Computed tomography 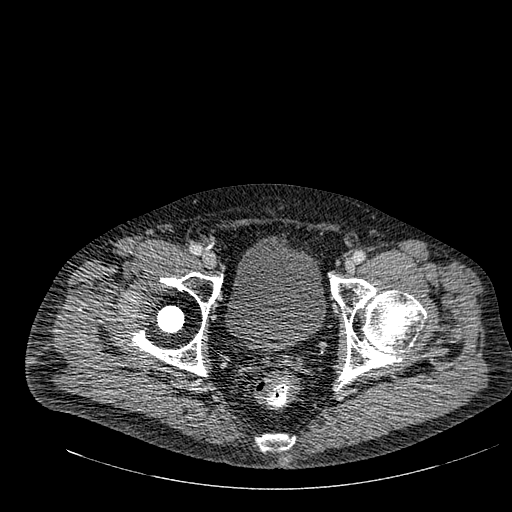
Segmented structures:
• urinary bladder: x1=225 y1=237 x2=326 y2=351